CT; Slice index 314; 512x512 px

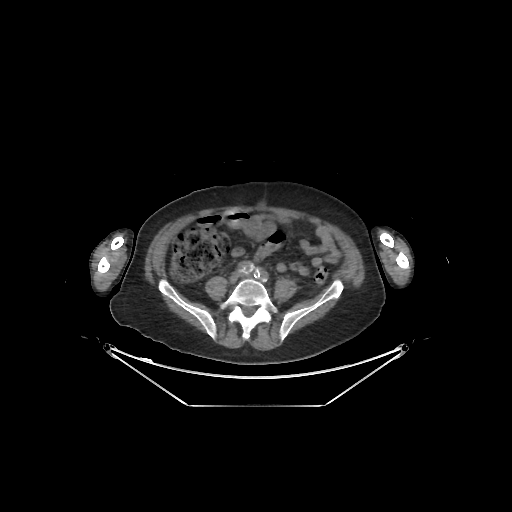 bone:
  - (396, 252, 408, 269)
  - (98, 254, 110, 274)
  - (221, 270, 276, 338)
  - (380, 232, 393, 247)
  - (280, 280, 342, 339)
  - (111, 236, 123, 249)
  - (159, 280, 215, 338)